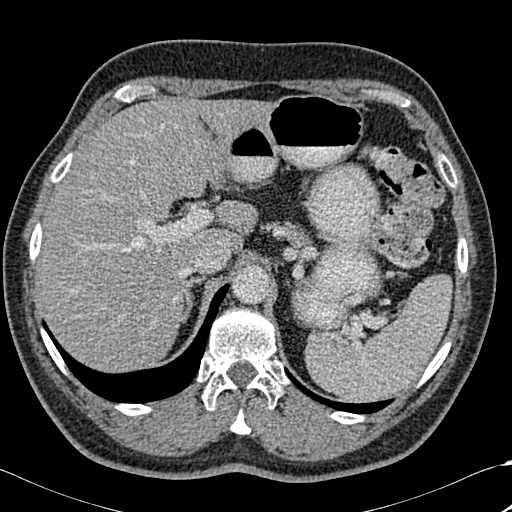
Image size 512x512, CT

2 liver regions are located at <bbox>224, 201, 255, 237</bbox>, <bbox>38, 100, 268, 371</bbox>. 2 lung regions are located at <bbox>285, 368, 392, 413</bbox>, <bbox>43, 284, 228, 402</bbox>. 10 bone regions appear at <bbox>41, 330, 64, 372</bbox>, <bbox>231, 410, 249, 434</bbox>, <bbox>419, 343, 449, 384</bbox>, <bbox>51, 162, 67, 181</bbox>, <bbox>331, 412, 363, 423</bbox>, <bbox>116, 404, 150, 415</bbox>, <bbox>457, 239, 467, 272</bbox>, <bbox>198, 309, 288, 408</bbox>, <bbox>30, 225, 41, 259</bbox>, <bbox>446, 169, 456, 186</bbox>.